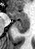

MRI. Hippocampus.

posterior hippocampus: region(15, 21, 27, 33) | anterior hippocampus: region(7, 10, 28, 20)